CT scan slice. Slice 435/547. 512x512. Abdomen.

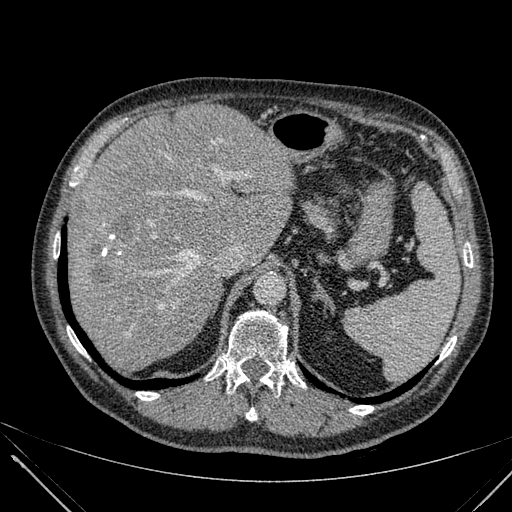
liver: (69, 105, 293, 370) | liver lesion: (77, 200, 84, 218), (92, 261, 111, 281), (114, 214, 131, 237)